Brain
FLAIR MR image.
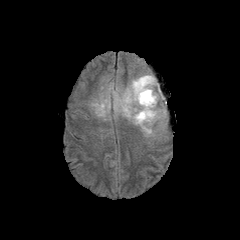
T1-weighted magnetic resonance.
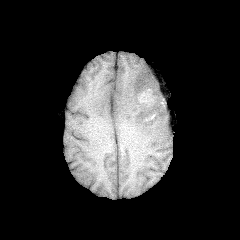
Post-contrast T1-weighted magnetic resonance.
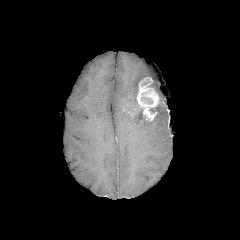
T2-weighted MR.
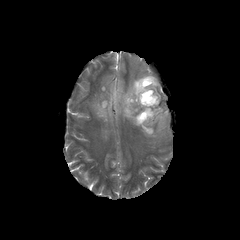
Non-enhancing tumor core = (left=127, top=101, right=134, bottom=114), (left=134, top=108, right=153, bottom=124), (left=150, top=98, right=167, bottom=119).
Enhancing tumor = (left=136, top=77, right=159, bottom=120).
Edema = (left=153, top=84, right=167, bottom=112), (left=91, top=74, right=168, bottom=137).